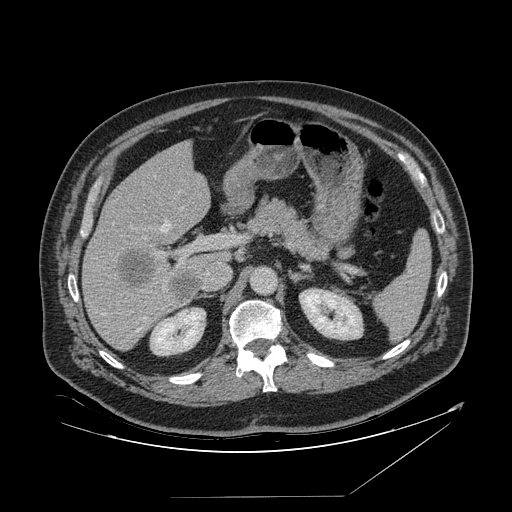

CT scan slice

<segmentation>
  <spleen>x1=374 y1=233 x2=431 y2=342</spleen>
</segmentation>